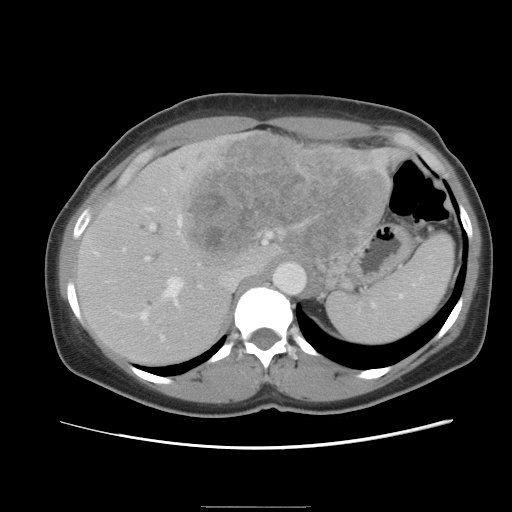
Liver, CT slice
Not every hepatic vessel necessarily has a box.
Hepatic vessel: <box>150,224,153,229</box>, <box>119,313,124,314</box>, <box>177,215,179,223</box>, <box>146,206,153,209</box>, <box>198,285,200,286</box>, <box>160,335,163,338</box>, <box>139,310,147,318</box>, <box>219,253,262,290</box>, <box>144,256,149,259</box>, <box>162,277,181,305</box>, <box>93,251,95,253</box>, <box>176,231,178,232</box>.
Liver tumor: <box>179,135,386,264</box>.